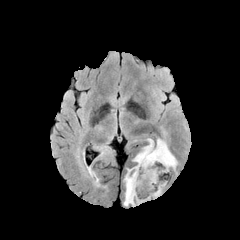
FLAIR MR.
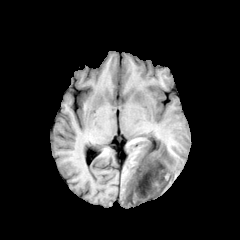
T1-weighted MR image.
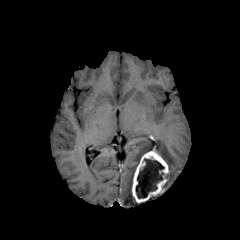
Post-contrast T1-weighted MR image of the same slice.
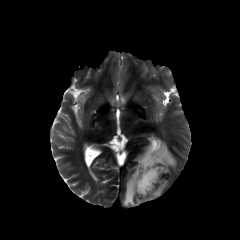
T2-weighted MRI of the same slice.
240x240, Brain
edema: (156,138,177,171), (123,138,154,206) | enhancing tumor: (131,146,169,203) | non-enhancing tumor core: (136,159,163,198)